Image width 240 mm, 240x240, Head
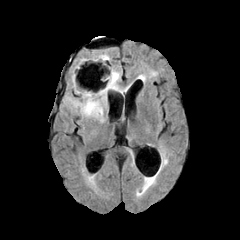
FLAIR magnetic resonance.
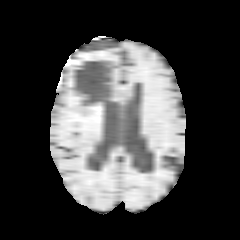
Same slice, T1-weighted MR.
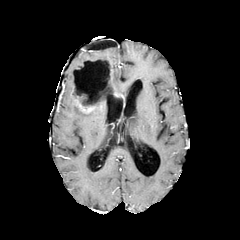
Post-contrast T1-weighted magnetic resonance.
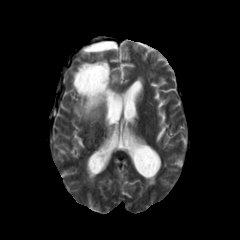
T2-weighted MRI of the same slice.
3 edema regions appear at box(65, 74, 108, 120); box(97, 52, 111, 63); box(107, 65, 130, 96). The non-enhancing tumor core is bounded by box(74, 63, 109, 105).